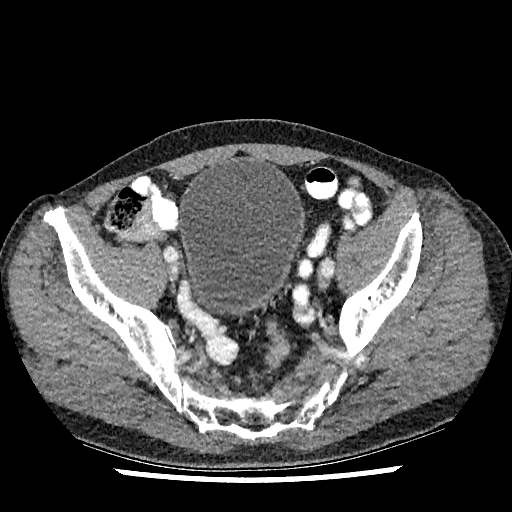 Pelvis | CT scan slice
urinary_bladder:
  - rect(179, 160, 301, 317)